Head, 240x240 px, Image width 240 mm
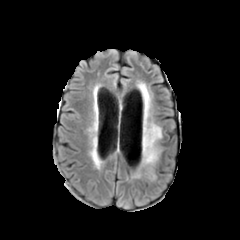
FLAIR magnetic resonance.
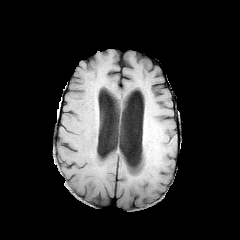
T1-weighted MR image.
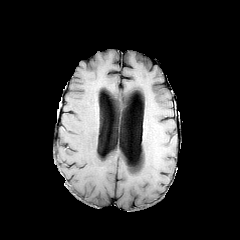
Post-contrast T1-weighted MRI.
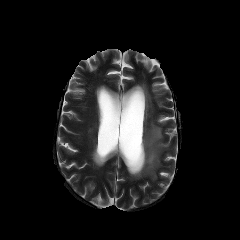
T2-weighted MRI.
Edema = left=139, top=83, right=161, bottom=175.